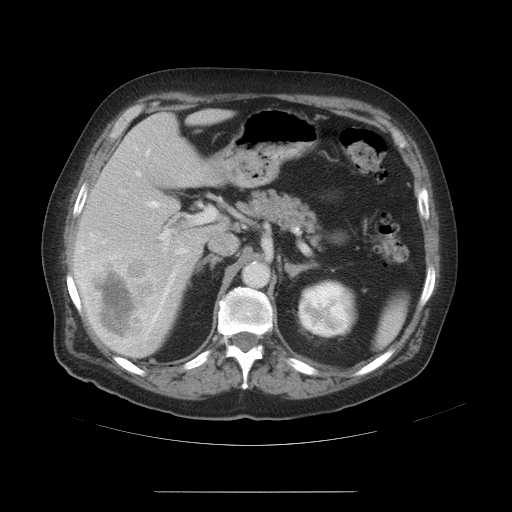 Abdomen. CT slice.
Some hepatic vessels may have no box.
Liver tumor: bounding box (left=79, top=253, right=156, bottom=353).
Hepatic vessel: bounding box (left=136, top=172, right=139, bottom=174), (left=103, top=240, right=105, bottom=243), (left=192, top=208, right=215, bottom=222), (left=78, top=241, right=81, bottom=242), (left=189, top=216, right=191, bottom=217), (left=147, top=201, right=159, bottom=207), (left=161, top=271, right=175, bottom=304), (left=90, top=233, right=96, bottom=237), (left=146, top=149, right=149, bottom=154), (left=76, top=246, right=83, bottom=253), (left=175, top=248, right=188, bottom=253), (left=157, top=307, right=160, bottom=316), (left=158, top=228, right=171, bottom=250).